MRI slice; Slice index 6
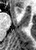 {"anterior_hippocampus": ["(14, 6, 21, 13)"]}